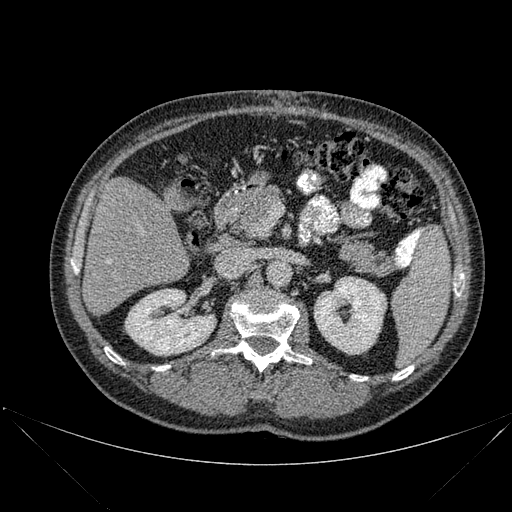
CT image | Image size 512x512
<segmentation>
  <bone>104:347:123:364, 231:293:311:371, 393:365:413:380, 350:375:367:381, 155:365:169:370, 454:273:463:295</bone>
  <liver>83:177:189:314</liver>
  <kidney>314:277:386:354, 125:289:215:355</kidney>
</segmentation>